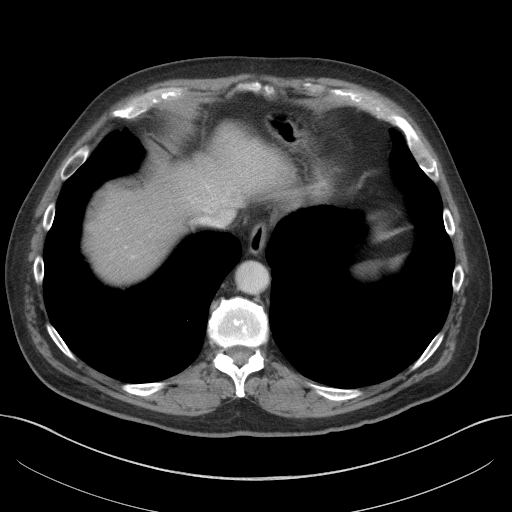 CT image
- liver: [84, 117, 268, 283]